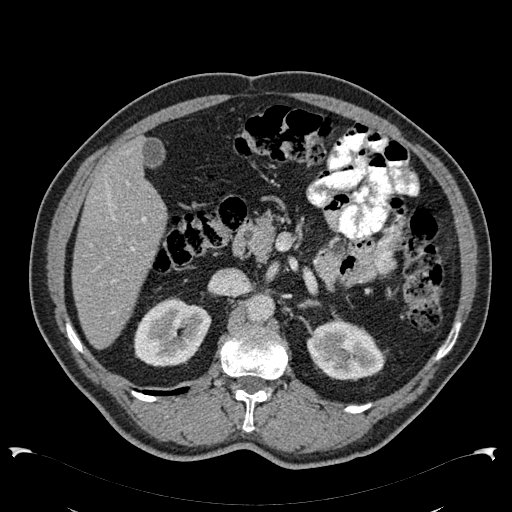

Abdomen. CT.

- liver: x1=72 y1=134 x2=165 y2=348
- kidney: x1=134 y1=298 x2=210 y2=366, x1=307 y1=320 x2=384 y2=379